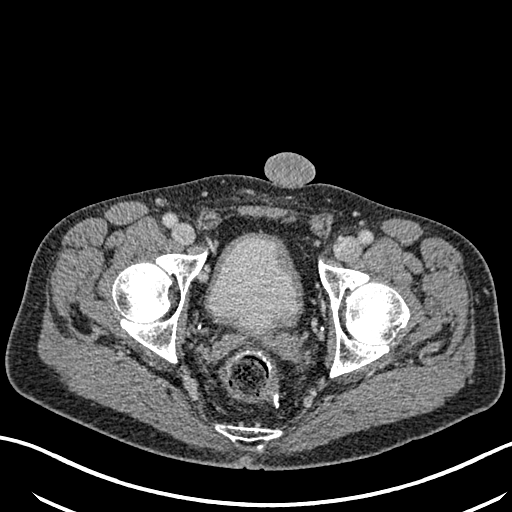
CT slice, 512x512

Urinary bladder at <box>208,234,298,333</box>.